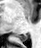
MR image, Hippocampus
• posterior hippocampus: 17, 34, 27, 41